512x512 px, CT image

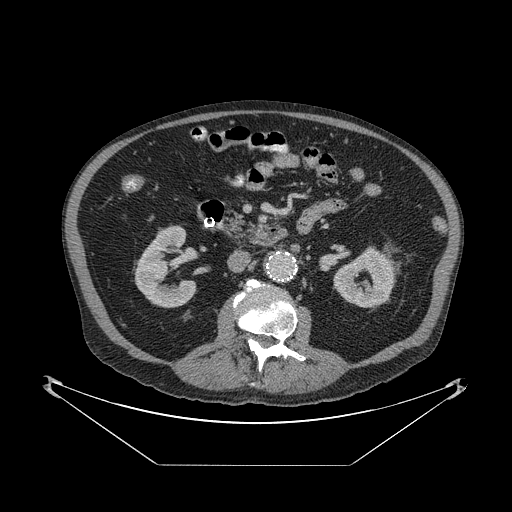

Pancreas — bbox=[225, 213, 247, 235].